T2-weighted magnetic resonance.
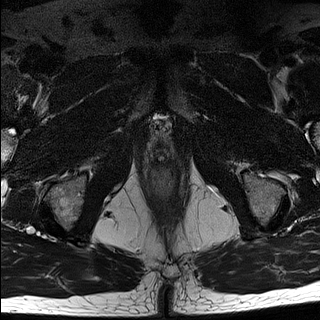
ADC MR.
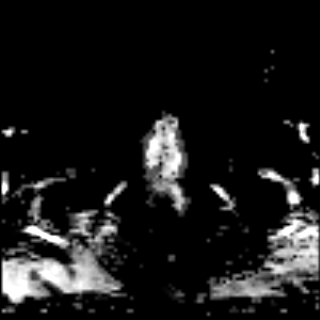
prostate_transition_zone:
  - box(158, 136, 168, 146)